Head
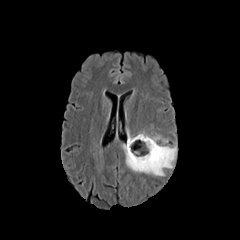
FLAIR magnetic resonance.
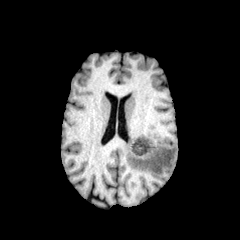
T1-weighted MR.
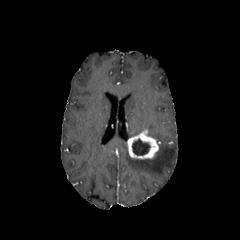
Post-contrast T1-weighted MRI of the same slice.
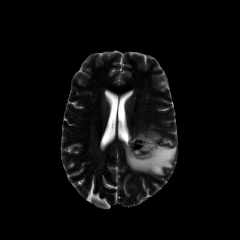
T2-weighted magnetic resonance.
edema:
  - 147 130 162 140
  - 123 143 176 175
non-enhancing_tumor_core:
  - 131 138 151 155
enhancing_tumor:
  - 127 130 158 159